CT scan slice, 512x512 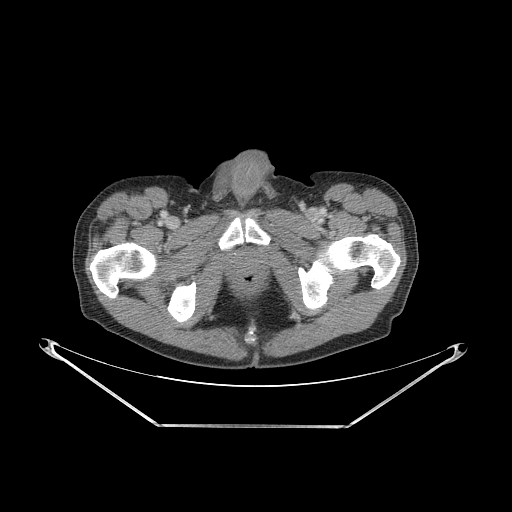

4 bone regions are bounded by (x1=219, y1=217, x2=270, y2=249), (x1=299, y1=235, x2=400, y2=309), (x1=168, y1=282, x2=195, y2=321), (x1=90, y1=243, x2=156, y2=297).